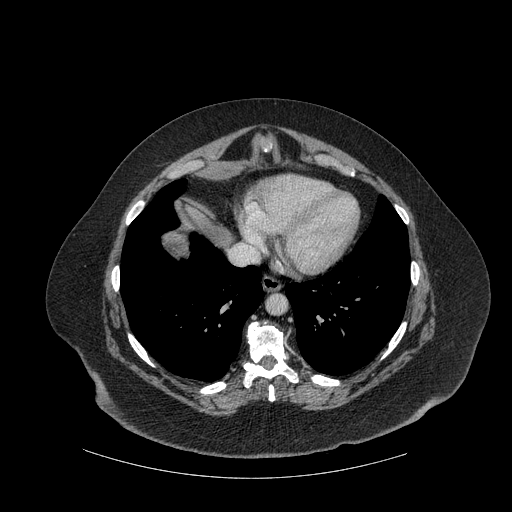 Liver; Computed tomography
10 bone regions are bounded by left=111, top=266, right=119, bottom=290; left=411, top=262, right=419, bottom=284; left=381, top=322, right=406, bottom=358; left=126, top=201, right=143, bottom=224; left=244, top=322, right=297, bottom=387; left=395, top=205, right=408, bottom=223; left=269, top=385, right=274, bottom=400; left=128, top=334, right=153, bottom=366; left=311, top=375, right=339, bottom=386; left=200, top=382, right=225, bottom=393. 2 lung regions appear at left=120, top=179, right=263, bottom=381; left=285, top=195, right=410, bottom=375. 3 liver regions appear at left=212, top=231, right=231, bottom=244; left=199, top=221, right=212, bottom=238; left=186, top=205, right=193, bottom=216.